CT.
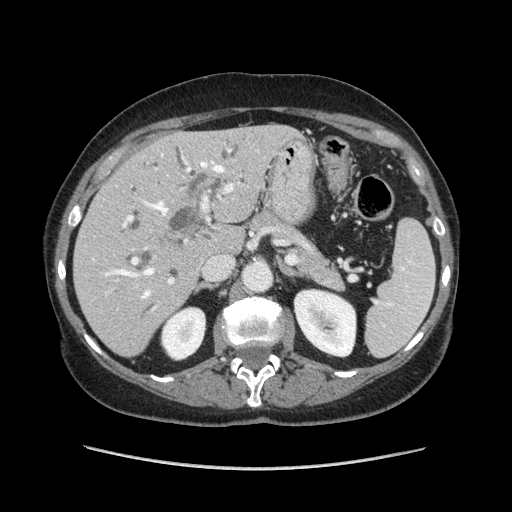

Annotated regions:
• pancreas: left=244, top=206, right=346, bottom=292